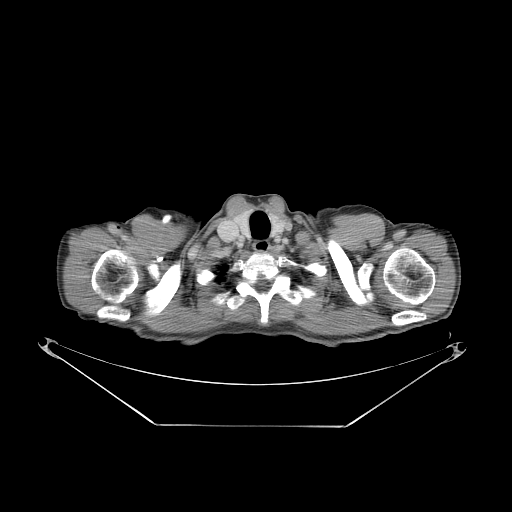 CT image, Chest

Lung = rect(215, 263, 228, 282).
Bone = rect(92, 250, 138, 320); rect(227, 298, 233, 307); rect(392, 310, 425, 325); rect(237, 253, 314, 321); rect(146, 264, 180, 312); rect(384, 248, 434, 303); rect(305, 263, 326, 275); rect(328, 240, 376, 304); rect(197, 270, 213, 284).